FLAIR MRI.
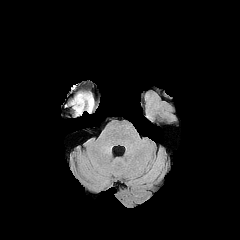
T1-weighted MR image.
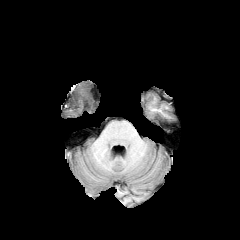
Post-contrast T1-weighted MR image.
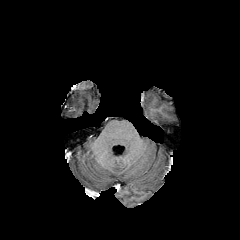
T2-weighted MR.
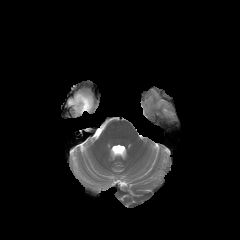
Image size 240x240
2 edema regions are bounded by [x1=71, y1=96, x2=84, y2=115], [x1=78, y1=92, x2=93, y2=112].